Image size 240x240; Slice 52/155
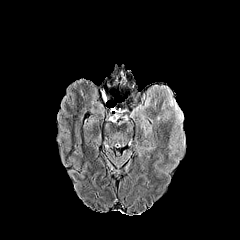
FLAIR magnetic resonance.
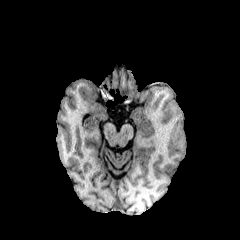
T1-weighted MR.
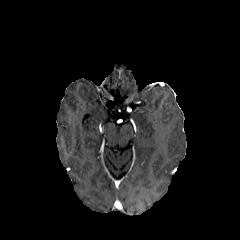
Same slice, post-contrast T1-weighted MRI.
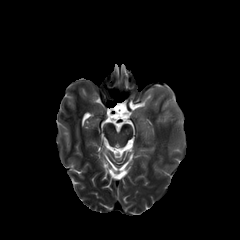
Same slice, T2-weighted MRI.
Annotated regions:
• edema: l=157, t=110, r=170, b=123; l=168, t=100, r=182, b=130